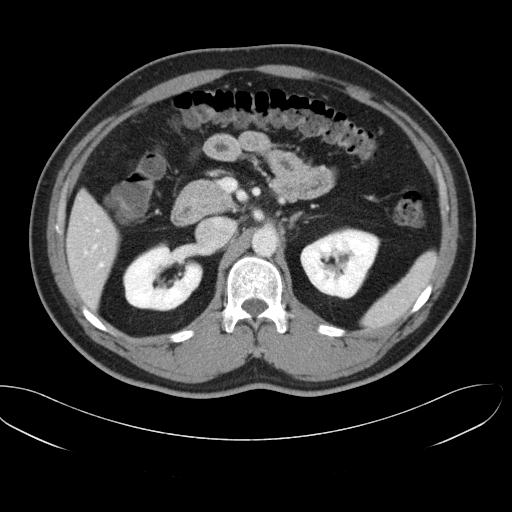
Abdomen | CT image | 512x512 px
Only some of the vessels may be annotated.
{"hepatic_vessel": ["[84, 244, 97, 255]", "[93, 217, 95, 220]", "[97, 262, 102, 269]", "[96, 230, 99, 231]"]}